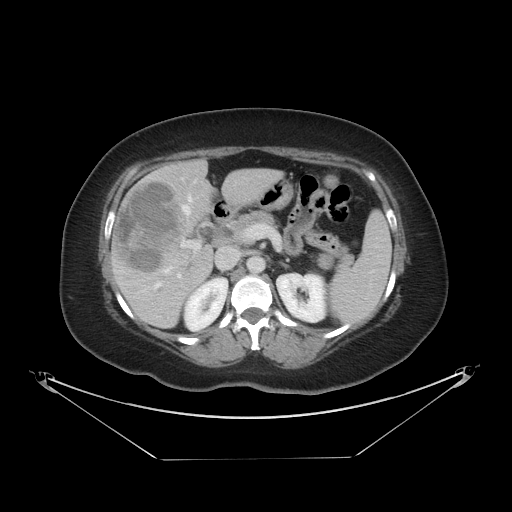

Liver, 512x512, CT
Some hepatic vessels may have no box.
liver tumor: bbox(112, 182, 189, 273) | hepatic vessel: bbox(182, 205, 189, 212); bbox(180, 237, 201, 252); bbox(188, 194, 192, 201); bbox(164, 267, 171, 272); bbox(154, 283, 161, 287)